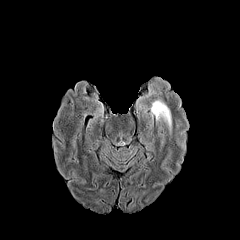
FLAIR MRI.
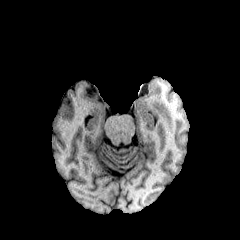
Same slice, T1-weighted MR.
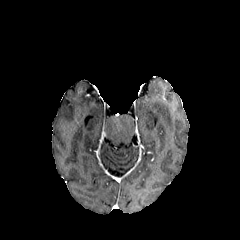
Post-contrast T1-weighted MR image of the same slice.
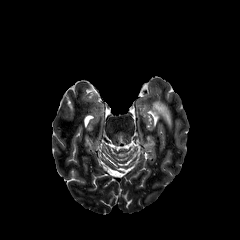
T2-weighted MR image.
Brain
The edema is located at rect(150, 100, 172, 136).